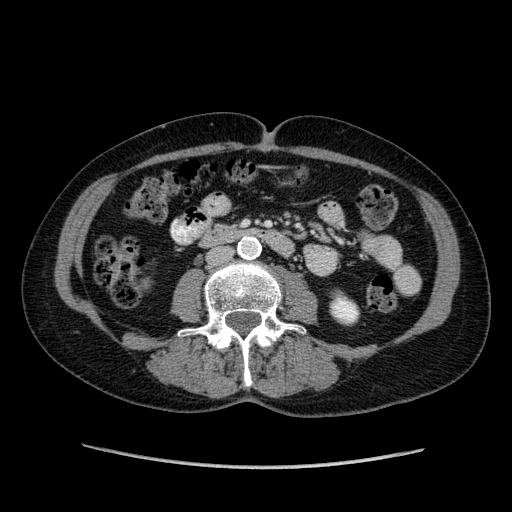 CT image.

<segmentation>
  <kidney>{"x1": 333, "y1": 298, "x2": 357, "y2": 320}</kidney>
</segmentation>